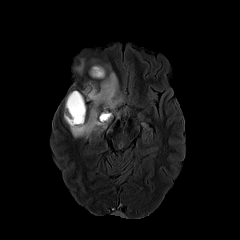
FLAIR MR.
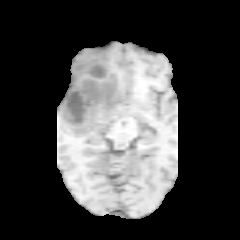
Same slice, T1-weighted MRI.
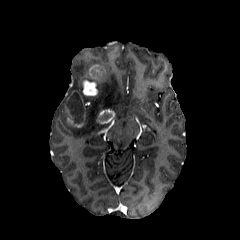
Same slice, post-contrast T1-weighted MR image.
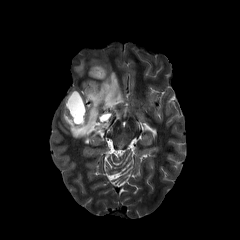
Same slice, T2-weighted magnetic resonance.
Image size 240x240; Head
• edema: [x1=75, y1=59, x2=84, y2=74], [x1=69, y1=63, x2=124, y2=140]
• non-enhancing tumor core: [x1=65, y1=92, x2=83, y2=122]
• enhancing tumor: [x1=83, y1=83, x2=98, y2=95], [x1=96, y1=109, x2=114, y2=124], [x1=90, y1=65, x2=103, y2=77], [x1=65, y1=91, x2=86, y2=126]